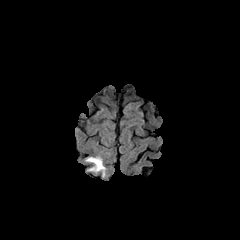
FLAIR MRI.
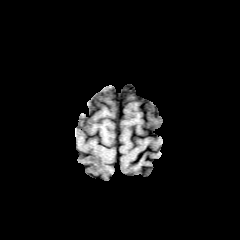
Same slice, T1-weighted MR.
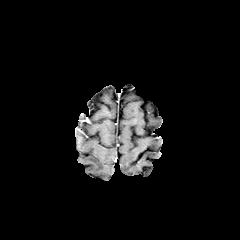
Post-contrast T1-weighted MR.
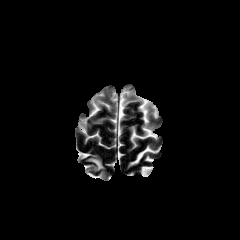
T2-weighted MR.
240x240 px
* edema: 85 155 106 177